Abdomen. CT scan slice.

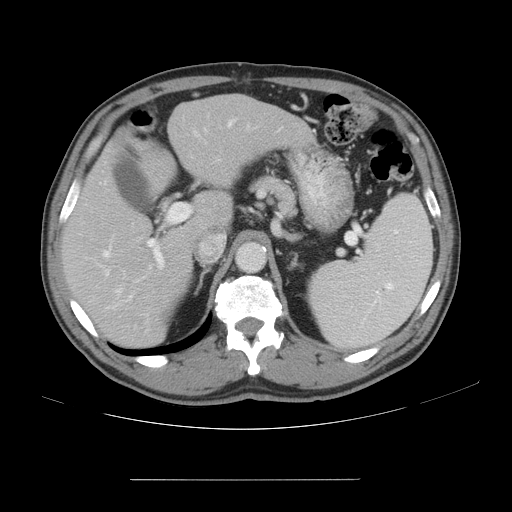
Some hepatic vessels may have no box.
11 hepatic vessel regions are bounded by l=149, t=265, r=151, b=268; l=115, t=288, r=122, b=297; l=103, t=236, r=112, b=256; l=228, t=118, r=236, b=126; l=147, t=241, r=164, b=268; l=105, t=270, r=108, b=275; l=144, t=313, r=147, b=315; l=248, t=125, r=249, b=129; l=107, t=304, r=117, b=309; l=204, t=129, r=206, b=132; l=99, t=181, r=106, b=184.